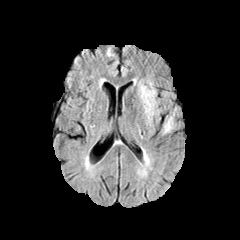
FLAIR MRI.
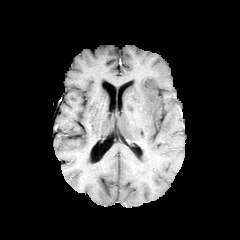
T1-weighted MRI of the same slice.
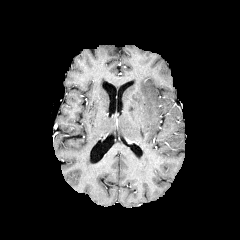
Post-contrast T1-weighted magnetic resonance.
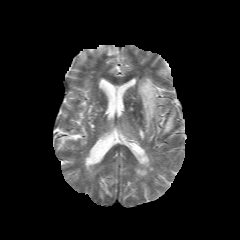
T2-weighted magnetic resonance of the same slice.
Head.
Edema at [163,113,174,133], [138,80,156,125].